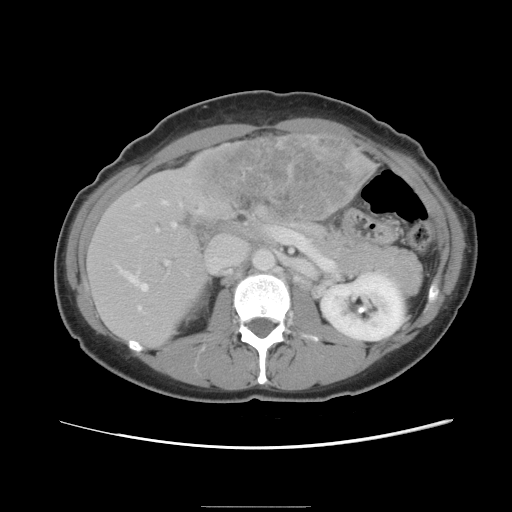

Liver. Computed tomography. 512x512.
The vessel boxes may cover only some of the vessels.
hepatic_vessel:
  - bbox(156, 228, 158, 230)
  - bbox(210, 237, 247, 274)
  - bbox(161, 200, 165, 203)
  - bbox(266, 226, 331, 267)
  - bbox(164, 260, 168, 263)
  - bbox(137, 203, 139, 204)
  - bbox(138, 306, 139, 308)
  - bbox(198, 207, 201, 211)
  - bbox(117, 266, 147, 290)
  - bbox(171, 222, 175, 225)
liver_tumor:
  - bbox(189, 138, 372, 221)